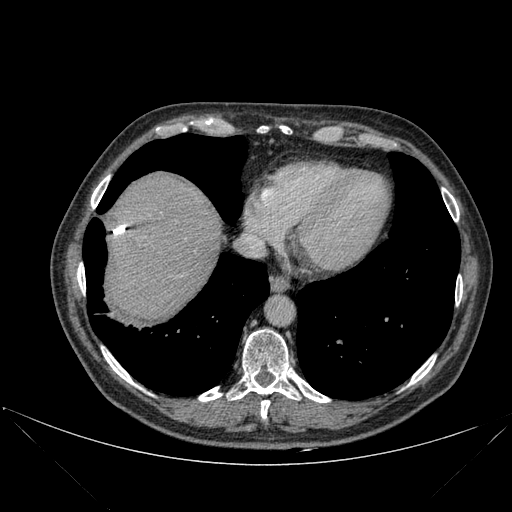
CT image; Image size 512x512
Bone at {"x1": 408, "y1": 355, "x2": 435, "y2": 385}, {"x1": 102, "y1": 349, "x2": 137, "y2": 386}, {"x1": 261, "y1": 400, "x2": 269, "y2": 418}, {"x1": 442, "y1": 188, "x2": 459, "y2": 221}, {"x1": 455, "y1": 275, "x2": 462, "y2": 304}, {"x1": 77, "y1": 263, "x2": 85, "y2": 292}, {"x1": 91, "y1": 176, "x2": 109, "y2": 208}, {"x1": 198, "y1": 387, "x2": 221, "y2": 401}, {"x1": 231, "y1": 330, "x2": 329, "y2": 402}.
Lung at {"x1": 83, "y1": 218, "x2": 269, "y2": 395}, {"x1": 97, "y1": 133, "x2": 247, "y2": 223}, {"x1": 297, "y1": 152, "x2": 460, "y2": 400}.
Liver at {"x1": 104, "y1": 178, "x2": 224, "y2": 324}.